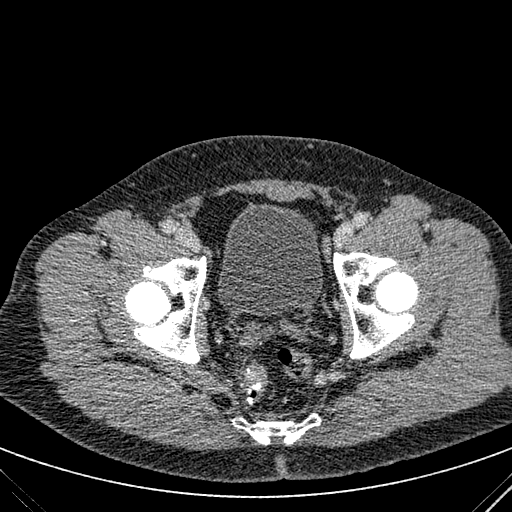
Pelvis. CT. {
  "urinary_bladder": [
    "<box>217,201,323,316</box>"
  ]
}